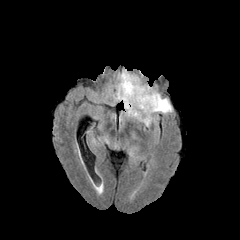
FLAIR MR image.
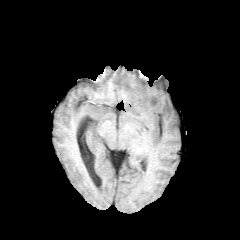
T1-weighted magnetic resonance.
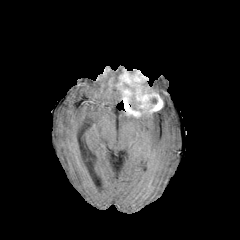
Post-contrast T1-weighted MR image.
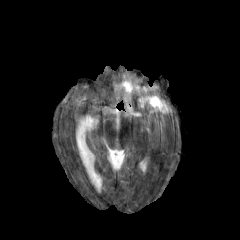
T2-weighted MRI.
Brain
enhancing_tumor:
  - x1=116 y1=70 x2=163 y2=117
edema:
  - x1=124 y1=85 x2=172 y2=130
  - x1=110 y1=82 x2=121 y2=102
non-enhancing_tumor_core:
  - x1=130 y1=96 x2=141 y2=110